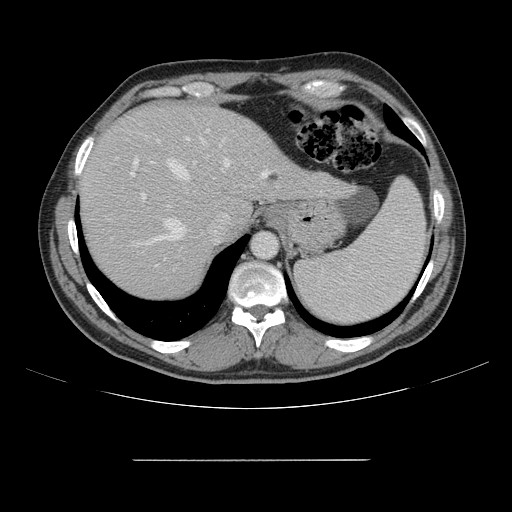

CT
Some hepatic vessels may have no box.
Most prominent 15 of 17 hepatic vessel regions — (261, 171, 267, 177), (168, 159, 189, 180), (206, 129, 209, 132), (131, 172, 134, 175), (156, 139, 159, 142), (134, 156, 138, 166), (320, 191, 322, 194), (115, 157, 117, 158), (222, 140, 223, 142), (150, 161, 153, 163), (135, 219, 185, 244), (221, 159, 229, 170), (142, 194, 145, 198), (186, 137, 189, 140), (200, 137, 204, 142).
Liver tumor — (270, 175, 278, 182).